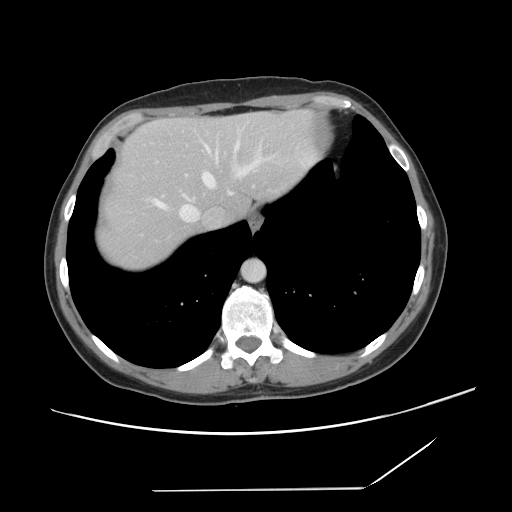 CT; Image size 512x512; Abdomen
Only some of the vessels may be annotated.
Hepatic vessel = bbox=[252, 158, 260, 164]; bbox=[202, 172, 214, 187]; bbox=[179, 203, 198, 221]; bbox=[228, 192, 232, 194]; bbox=[235, 143, 238, 153]; bbox=[260, 142, 260, 148]; bbox=[238, 128, 241, 131]; bbox=[233, 163, 252, 177]; bbox=[191, 198, 194, 200]; bbox=[274, 154, 276, 156]; bbox=[215, 152, 217, 162]; bbox=[153, 200, 166, 207]; bbox=[201, 141, 209, 151]; bbox=[184, 195, 188, 198].